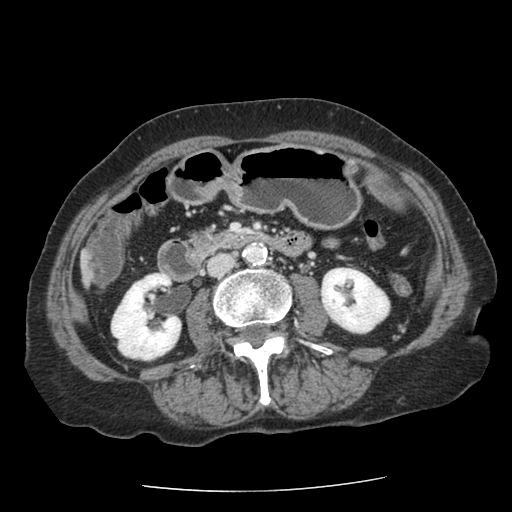

CT image

{"pancreas": ["<bbox>195, 232, 234, 253</bbox>"]}